CT scan slice, Abdomen, Field of view 345x345 mm
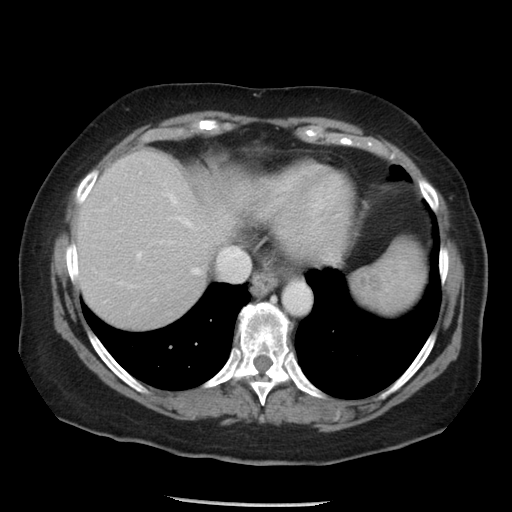

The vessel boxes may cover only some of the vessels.
Findings:
* hepatic vessel: [x1=176, y1=216, x2=191, y2=226], [x1=162, y1=193, x2=176, y2=204], [x1=128, y1=284, x2=133, y2=287], [x1=114, y1=198, x2=116, y2=200], [x1=191, y1=268, x2=199, y2=274], [x1=136, y1=251, x2=141, y2=258]